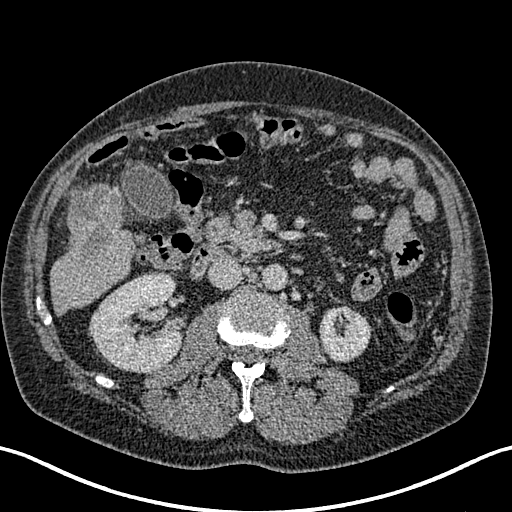 Image size 512x512. Computed tomography.
Hepatic lesion — bbox=[69, 189, 116, 260].
Kidney — bbox=[321, 307, 369, 360]; bbox=[91, 274, 180, 372].
Liver — bbox=[49, 183, 133, 314].